CT scan slice
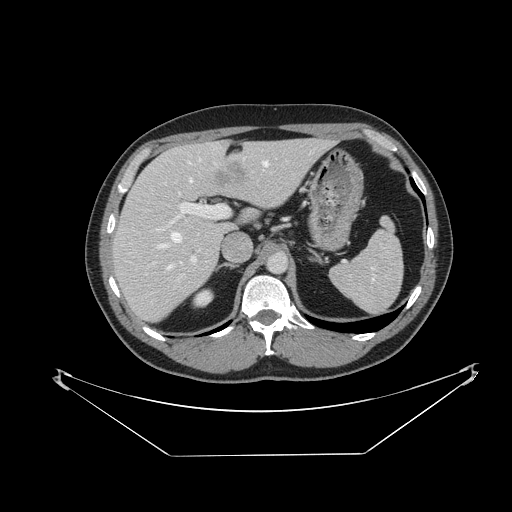

The spleen appears at (left=331, top=216, right=403, bottom=314).